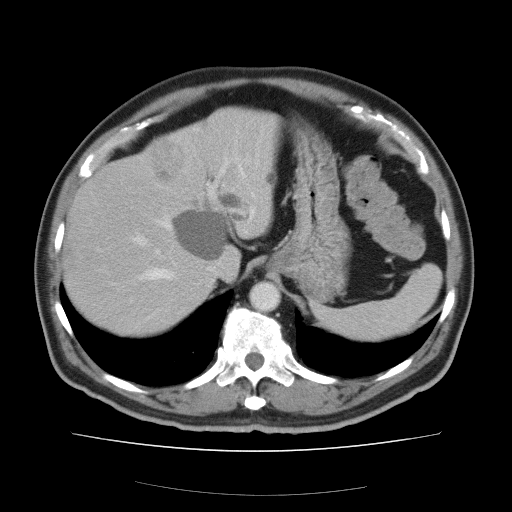

CT image, Abdomen
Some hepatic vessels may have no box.
Hepatic vessel at bbox(155, 214, 170, 229); bbox(143, 268, 171, 278); bbox(155, 249, 157, 253); bbox(131, 233, 147, 245); bbox(207, 157, 229, 199); bbox(232, 152, 237, 162).
Liver tumor at bbox(154, 143, 182, 178).